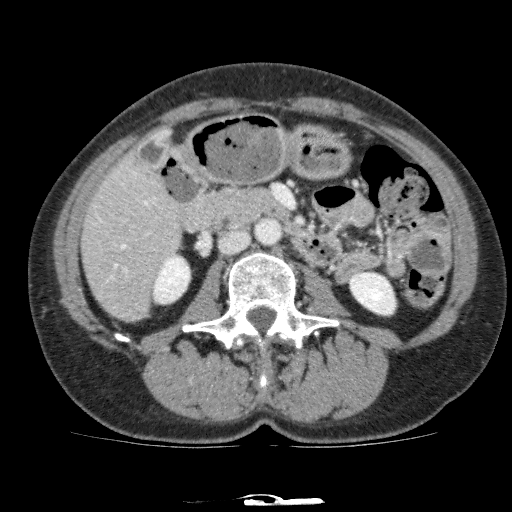 CT scan slice
kidney: 350:273:395:314, 154:255:189:303 | liver: 80:151:184:322